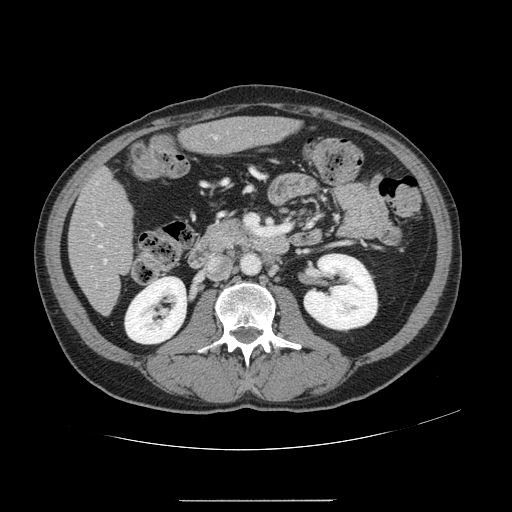 Computed tomography. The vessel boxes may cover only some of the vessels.
Hepatic vessel — [92,234,93,236], [96,285,97,286], [96,182,98,184], [99,245,102,247], [214,136,218,138], [98,222,102,225], [103,259,106,263].